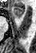 Magnetic resonance, Hippocampus

The anterior hippocampus is at (13,7,24,18).